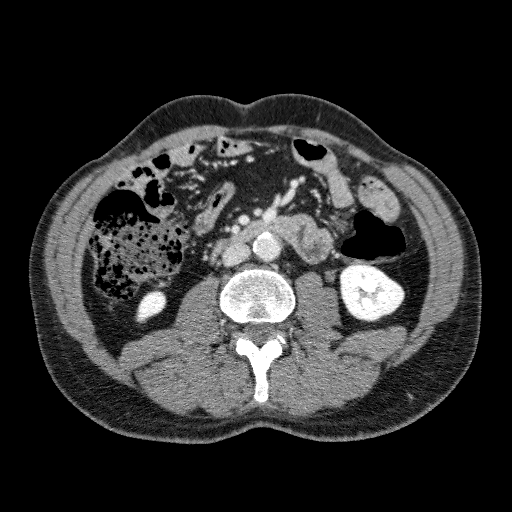
CT scan slice.
Segmented structures:
• kidney: box=[138, 292, 164, 319]; box=[341, 265, 403, 319]